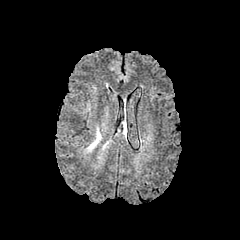
FLAIR MRI.
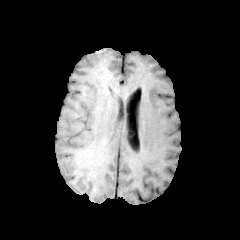
T1-weighted MR image.
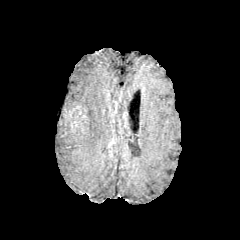
Post-contrast T1-weighted MR.
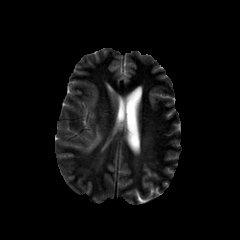
T2-weighted MRI.
Brain
Annotated regions:
• edema: [x1=83, y1=125, x2=103, y2=152]